FLAIR magnetic resonance.
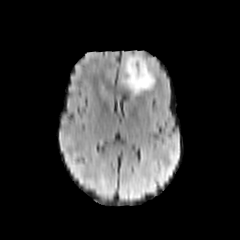
T1-weighted magnetic resonance.
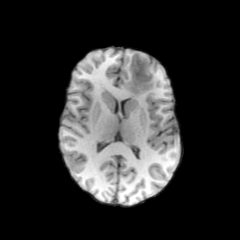
Post-contrast T1-weighted MR image.
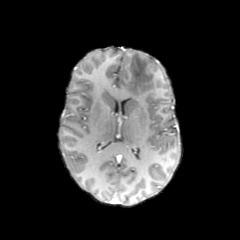
T2-weighted MRI.
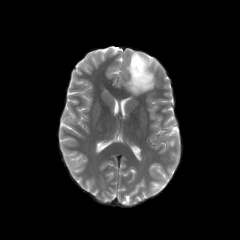
Head
The edema appears at (122, 51, 155, 95). The non-enhancing tumor core is at (129, 54, 151, 91).